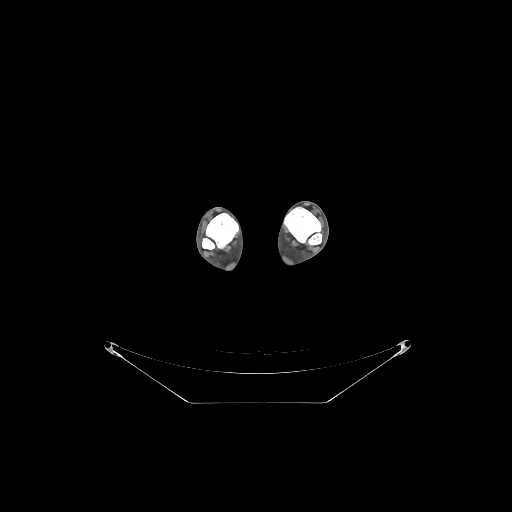

512x512 | CT scan slice
Bone at 202 213 238 249, 284 207 321 245.